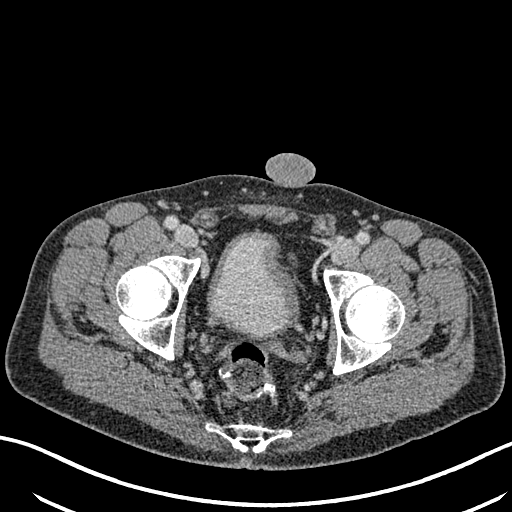
CT image, Image size 512x512

<segmentation>
  <urinary_bladder>211, 233, 290, 334</urinary_bladder>
</segmentation>